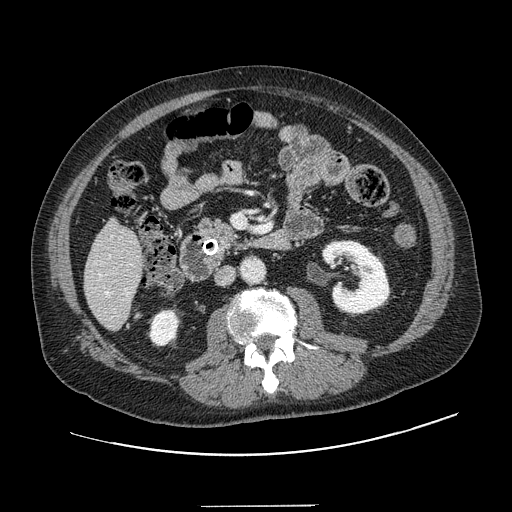
512x512 px, Computed tomography
The pancreas lies within region(196, 217, 239, 254).